Head, Field of view 240x240 mm
FLAIR magnetic resonance.
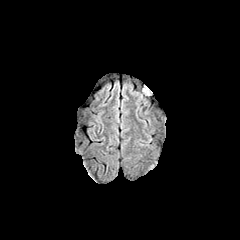
T1-weighted MR image.
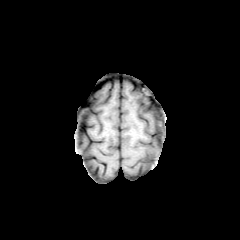
Post-contrast T1-weighted MR image.
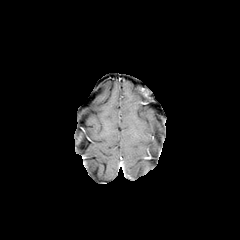
T2-weighted MR image.
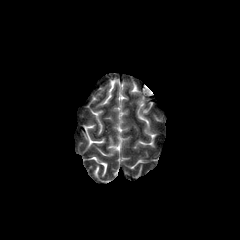
Segmented structures:
* non-enhancing tumor core: box(143, 89, 151, 104)